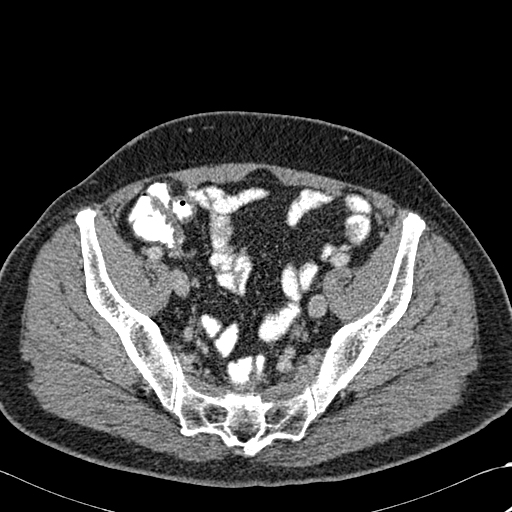
CT slice.
Bone = 76:209:424:454.